Image size 240x240; Head
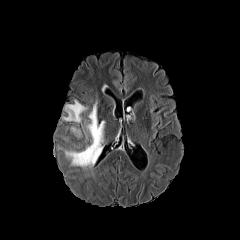
FLAIR MR image.
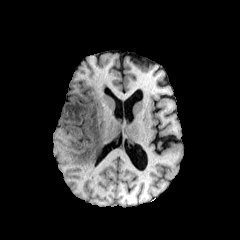
T1-weighted MR image.
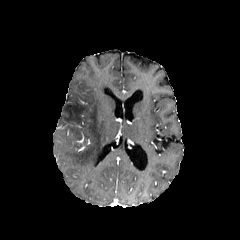
Post-contrast T1-weighted magnetic resonance of the same slice.
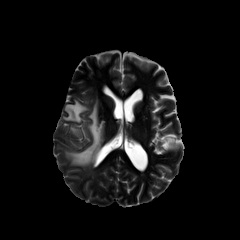
Same slice, T2-weighted MR image.
<segmentation>
  <edema>(65,102,105,168), (62,100,86,123)</edema>
</segmentation>